CT 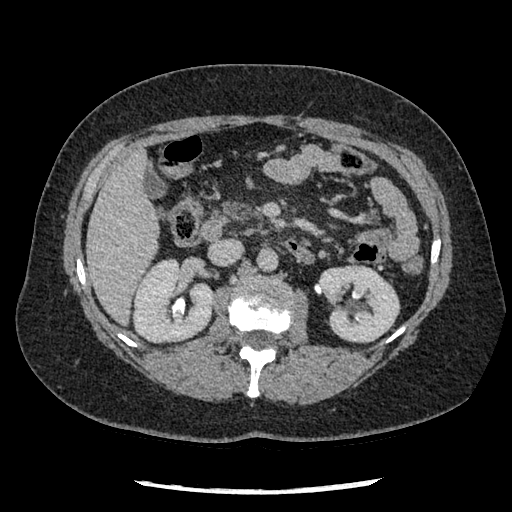 The pancreas is bounded by 222,200,254,220.